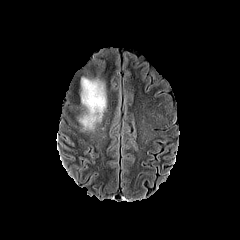
FLAIR magnetic resonance.
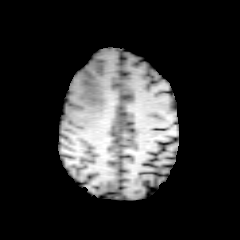
T1-weighted MRI.
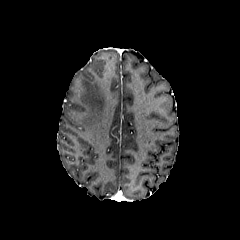
Post-contrast T1-weighted MR image.
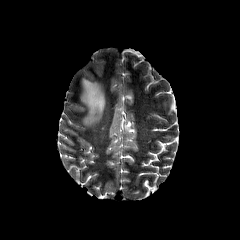
Same slice, T2-weighted MR image.
Brain.
The edema appears at <bbox>80, 78, 106, 131</bbox>.